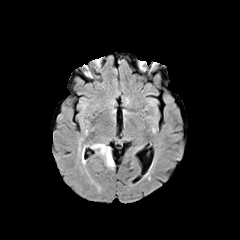
FLAIR MR.
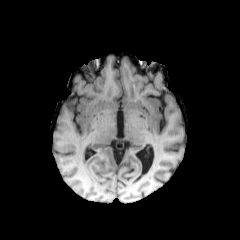
T1-weighted MRI.
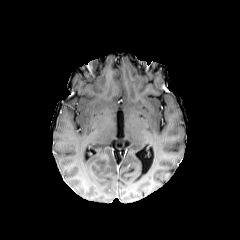
Post-contrast T1-weighted MRI.
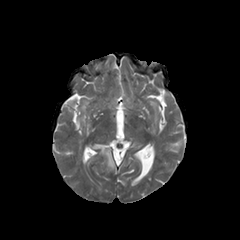
Same slice, T2-weighted MR image.
Brain; Image size 240x240
<segmentation>
  <edema>bbox=[81, 145, 86, 164]; bbox=[90, 143, 114, 169]</edema>
</segmentation>